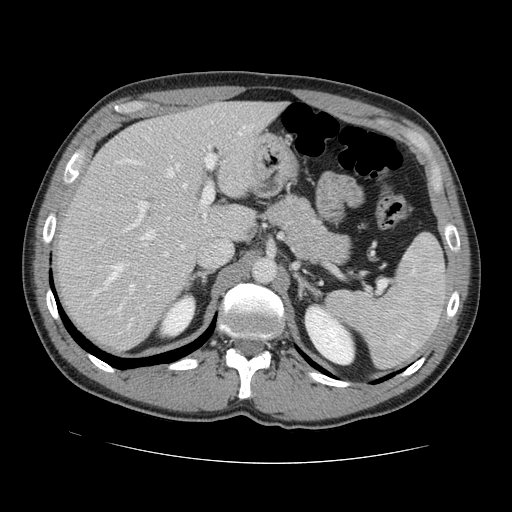

CT scan slice, Abdomen
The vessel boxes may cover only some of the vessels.
partial: true
hepatic_vessel:
  # 15 of 27 shown
  - [x1=182, y1=183, x2=186, y2=187]
  - [x1=90, y1=290, x2=98, y2=300]
  - [x1=128, y1=284, x2=134, y2=293]
  - [x1=127, y1=318, x2=132, y2=328]
  - [x1=98, y1=238, x2=103, y2=243]
  - [x1=143, y1=136, x2=148, y2=139]
  - [x1=202, y1=212, x2=205, y2=222]
  - [x1=114, y1=156, x2=137, y2=164]
  - [x1=104, y1=263, x2=122, y2=289]
  - [x1=91, y1=206, x2=99, y2=209]
  - [x1=165, y1=164, x2=178, y2=176]
  - [x1=238, y1=125, x2=252, y2=134]
  - [x1=139, y1=230, x2=153, y2=245]
  - [x1=126, y1=201, x2=146, y2=229]
  - [x1=107, y1=302, x2=123, y2=320]